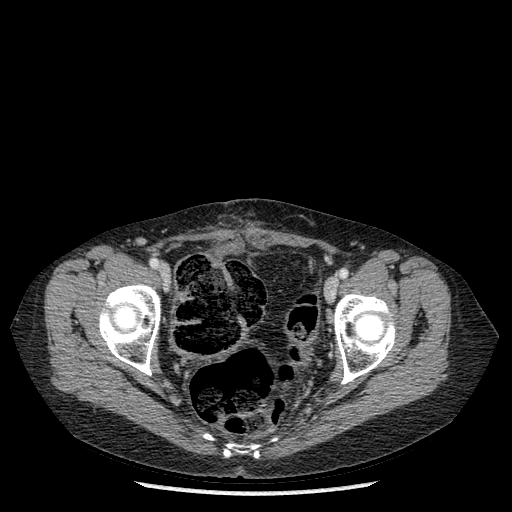 CT image | Image size 512x512

Bone: 98,283,160,375; 203,433,213,440; 333,291,395,384; 223,443,259,458.